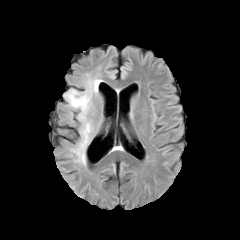
FLAIR magnetic resonance.
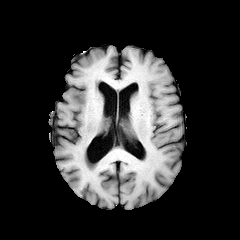
T1-weighted magnetic resonance.
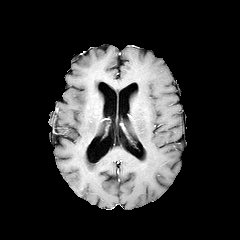
Post-contrast T1-weighted MR of the same slice.
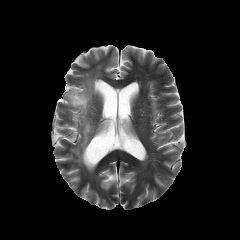
T2-weighted MR of the same slice.
Edema: 65, 72, 104, 165.